FLAIR MRI.
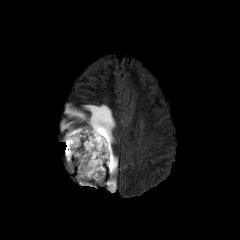
T1-weighted MR image.
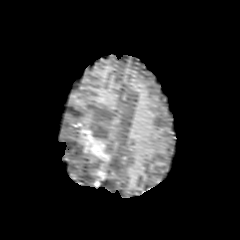
Post-contrast T1-weighted magnetic resonance.
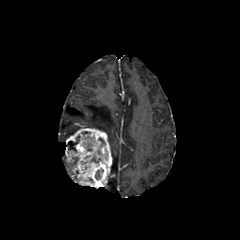
T2-weighted MRI.
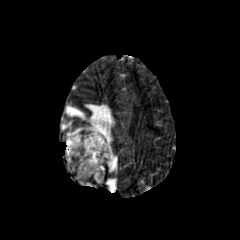
Brain
{"enhancing_tumor": ["x1=64 y1=125 x2=113 y2=187"], "edema": ["x1=107 y1=177 x2=116 y2=192", "x1=65 y1=104 x2=115 y2=143", "x1=61 y1=120 x2=79 y2=137", "x1=111 y1=152 x2=117 y2=175"]}